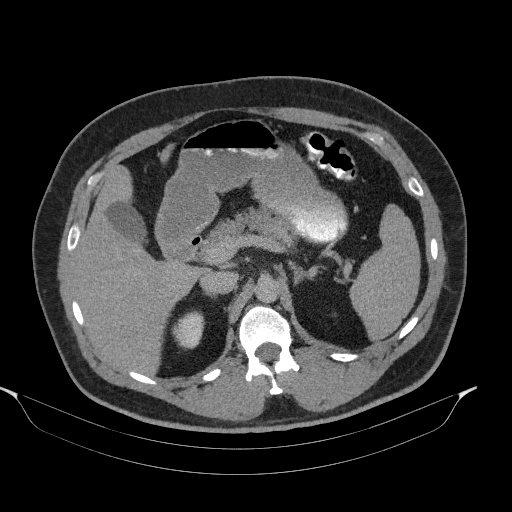 512x512 px | CT scan slice
The pancreas appears at x1=206, y1=208, x2=294, y2=245.